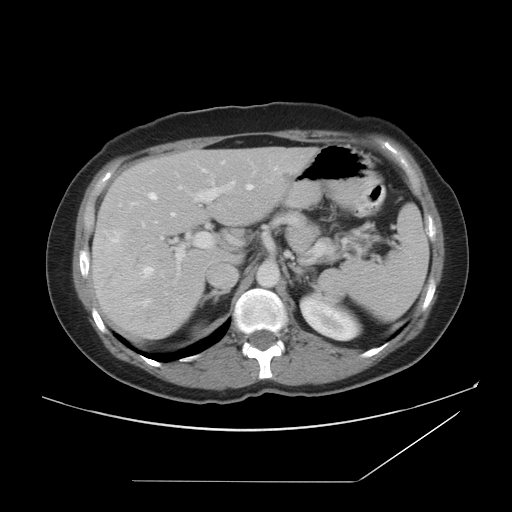 Computed tomography. Liver.
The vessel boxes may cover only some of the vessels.
liver tumor: bbox(280, 174, 290, 183) | [15/16] hepatic vessel: bbox(143, 267, 153, 277); bbox(176, 247, 185, 263); bbox(194, 180, 235, 201); bbox(178, 186, 181, 188); bbox(221, 161, 224, 163); bbox(246, 184, 252, 189); bbox(274, 167, 277, 169); bbox(148, 192, 156, 199); bbox(202, 169, 205, 171); bbox(135, 299, 150, 305); bbox(161, 237, 163, 239); bbox(143, 223, 144, 226); bbox(160, 271, 162, 276); bbox(111, 233, 119, 241); bbox(171, 212, 175, 215)